Computed tomography, Slice 48/106, 512x512 px

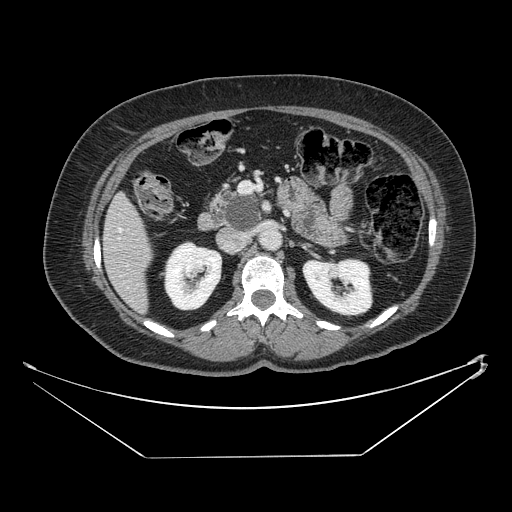 pancreatic tumor: (left=225, top=197, right=258, bottom=230) | pancreas: (left=209, top=184, right=262, bottom=233)